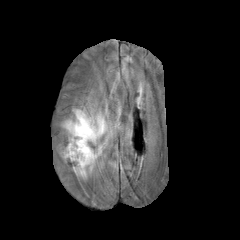
FLAIR MR.
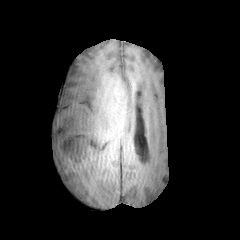
T1-weighted MR image.
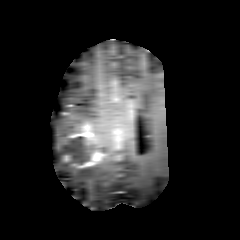
Post-contrast T1-weighted MRI.
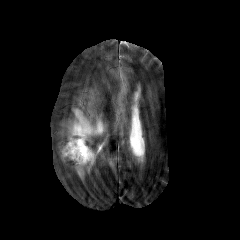
Same slice, T2-weighted magnetic resonance.
Head | 240x240
<segmentation>
  <edema>73, 168, 86, 177; 62, 108, 107, 139</edema>
  <enhancing_tumor>70, 123, 98, 143; 80, 151, 102, 167</enhancing_tumor>
  <non-enhancing_tumor_core>60, 136, 102, 168</non-enhancing_tumor_core>
</segmentation>